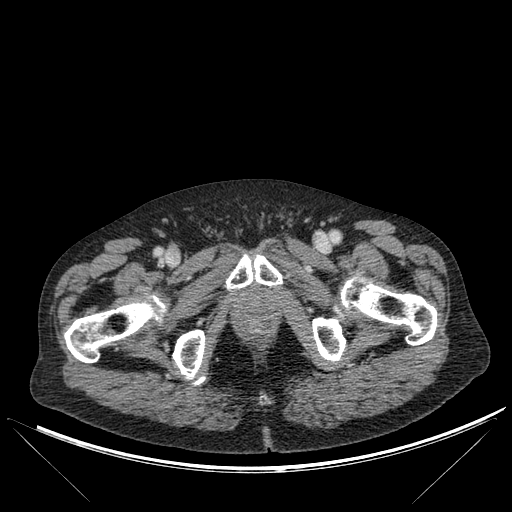
Image size 512x512. CT scan slice. Annotated regions:
- bone: x1=312 y1=317 x2=345 y2=361, x1=172 y1=330 x2=205 y2=383, x1=226 y1=254 x2=282 y2=288, x1=341 y1=277 x2=437 y2=345, x1=63 y1=295 x2=165 y2=362